Head; Field of view 240x240 mm; Slice index 86
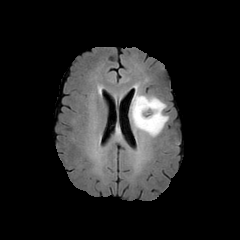
FLAIR MRI.
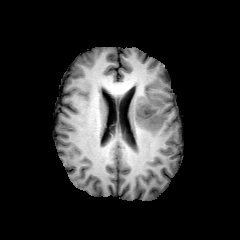
T1-weighted MR.
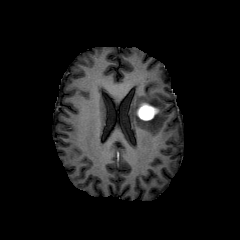
Post-contrast T1-weighted magnetic resonance.
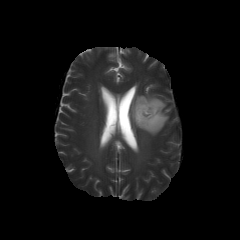
T2-weighted MR of the same slice.
Enhancing tumor at {"x1": 136, "y1": 102, "x2": 159, "y2": 120}.
Edema at {"x1": 130, "y1": 84, "x2": 168, "y2": 136}.